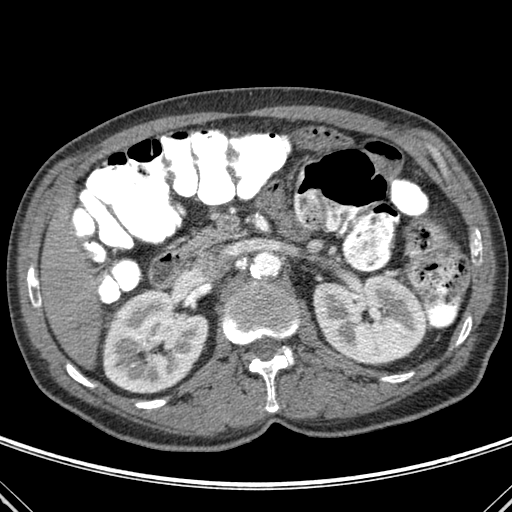

CT image; Liver

Bone = 27, 266, 40, 307; 255, 213, 267, 230; 249, 346, 293, 412; 66, 364, 93, 387; 223, 270, 298, 344; 456, 317, 471, 344; 135, 400, 165, 408; 471, 231, 482, 256; 381, 372, 413, 382.
Liver = 41, 193, 101, 365.
Kidney = 314, 274, 425, 362; 104, 291, 206, 392.